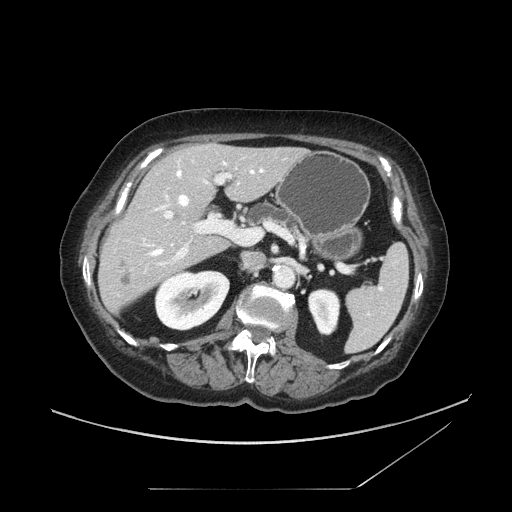
CT
pancreas:
  - 247 204 299 229